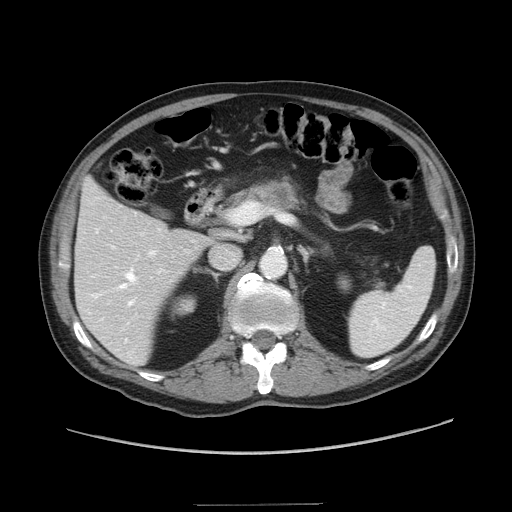

Abdomen. CT image.
The pancreatic tumor is bounded by 269, 186, 288, 204. The pancreas lies within 226, 179, 302, 210.